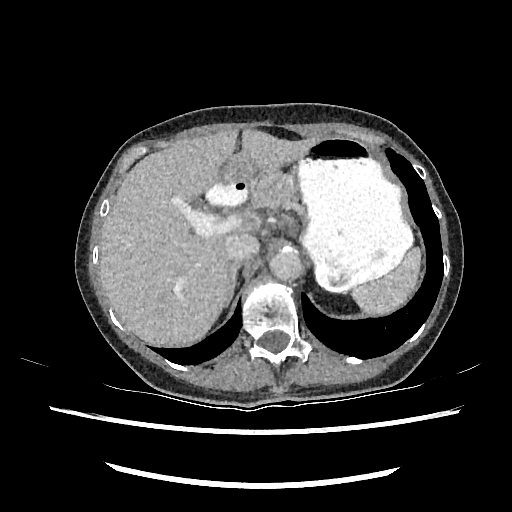
Abdomen, Computed tomography, Image size 512x512
3 liver regions appear at <bbox>101, 130, 237, 344</bbox>, <bbox>242, 217, 260, 228</bbox>, <bbox>243, 129, 314, 187</bbox>.